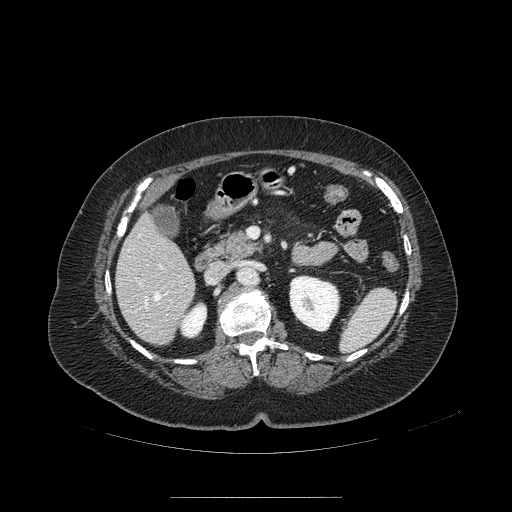

CT; Abdomen
Pancreas = rect(222, 227, 260, 261).